512x512, CT scan slice

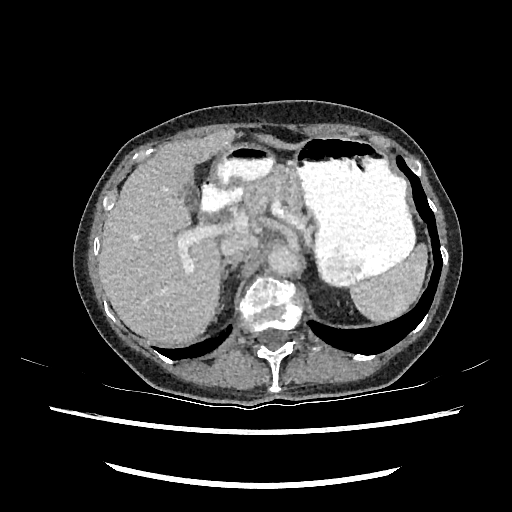
Liver — 99, 129, 233, 343; 264, 137, 297, 148.